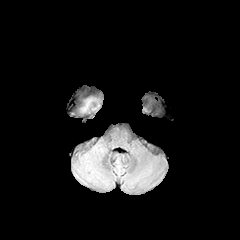
FLAIR MR image.
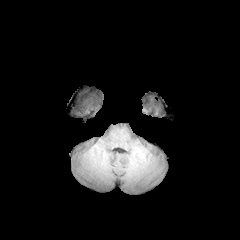
Same slice, T1-weighted MR.
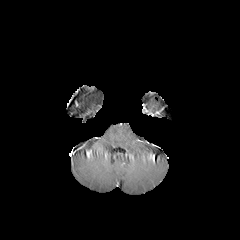
Post-contrast T1-weighted MR.
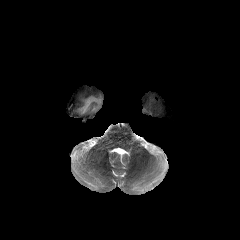
T2-weighted MRI of the same slice.
edema:
  - (82, 99, 92, 111)